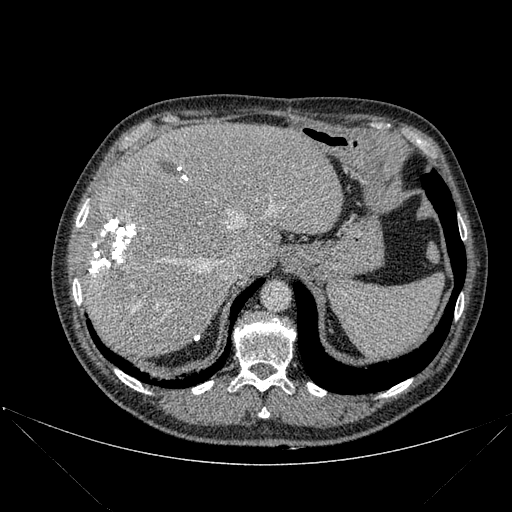 Image size 512x512 | CT image
bone: (left=307, top=382, right=325, bottom=396), (left=455, top=299, right=463, bottom=319), (left=382, top=379, right=412, bottom=396), (left=259, top=407, right=269, bottom=417), (left=459, top=219, right=466, bottom=239), (left=76, top=204, right=88, bottom=227), (left=115, top=369, right=148, bottom=393), (left=192, top=381, right=213, bottom=394), (left=73, top=279, right=81, bottom=304), (left=231, top=318, right=295, bottom=393) | lung: (left=87, top=322, right=145, bottom=380), (left=160, top=338, right=230, bottom=387), (left=229, top=278, right=264, bottom=331), (left=293, top=170, right=465, bottom=393) | liver: (left=78, top=122, right=343, bottom=355) | hepatic lesion: (left=160, top=161, right=176, bottom=174)